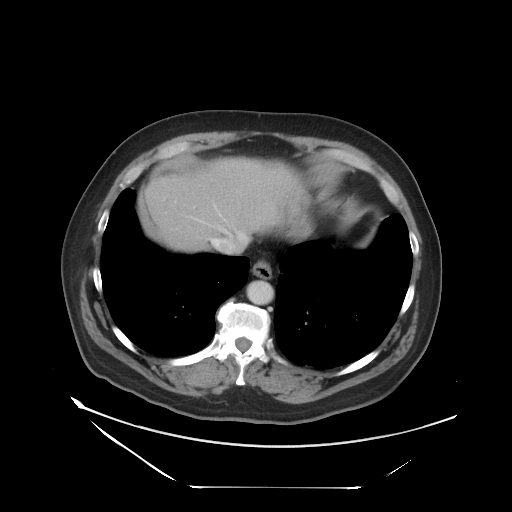

CT slice. Abdomen.

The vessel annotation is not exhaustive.
Hepatic vessel: bounding box 219:226:231:236, 214:240:218:245, 200:221:205:222.